Lower abdomen. Slice index 241. CT image. Image size 512x512. 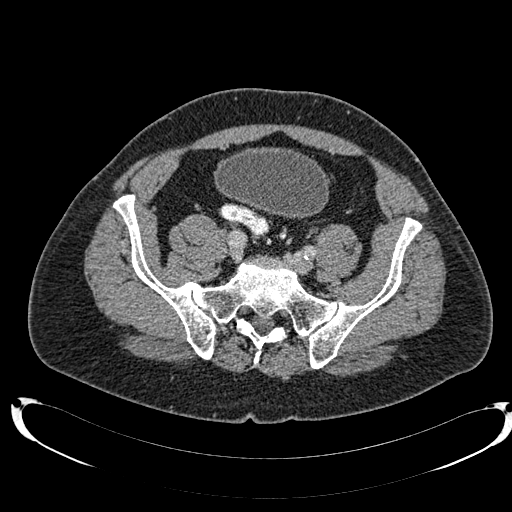

The urinary bladder appears at x1=217 y1=148 x2=328 y2=216.